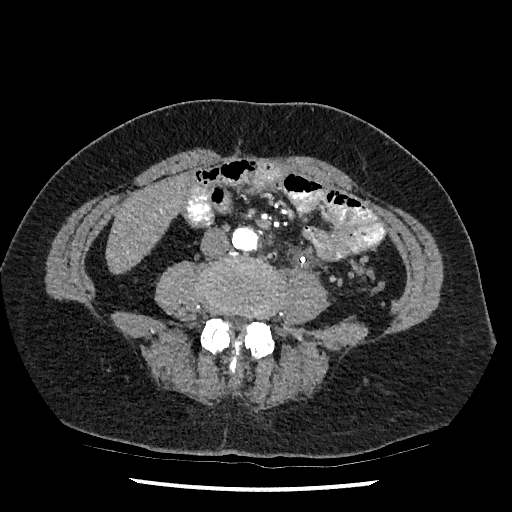
CT. Abdomen.
{"liver": ["[106,175,188,273]"]}